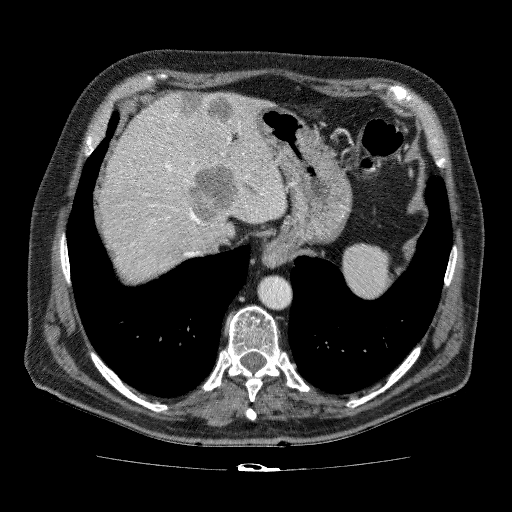 512x512 | CT scan slice
Focal liver lesion — (174,92,235,122), (185,162,239,223), (106,244,118,260), (178,213,188,225), (243,181,262,197), (230,128,245,146).
Liver — (99,91,285,281).